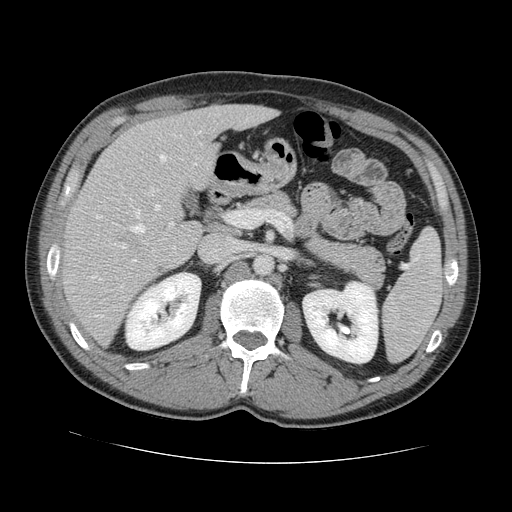
Liver; Computed tomography
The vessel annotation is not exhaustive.
Annotated regions:
- liver tumor: <box>125,234,139,246</box>
- hepatic vessel (principal 15 of 22): <box>91,275,100,280</box>, <box>173,134,176,137</box>, <box>194,131,200,134</box>, <box>95,215,100,218</box>, <box>95,314,102,317</box>, <box>160,154,164,161</box>, <box>147,188,158,194</box>, <box>120,244,126,248</box>, <box>155,205,159,209</box>, <box>175,187,180,189</box>, <box>192,163,196,165</box>, <box>135,210,139,217</box>, <box>131,223,144,233</box>, <box>107,240,111,243</box>, <box>168,223,173,228</box>